Image size 512x512; CT scan slice 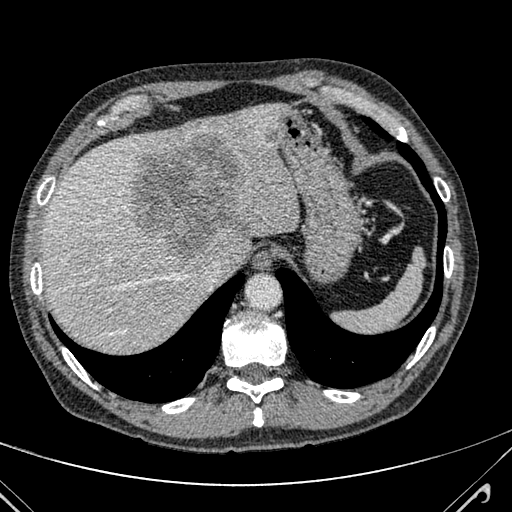 2 hepatic lesion regions are located at bbox=[268, 129, 276, 142]; bbox=[131, 134, 252, 261]. The liver is located at bbox=[43, 105, 299, 351].